Slice index 183; CT image 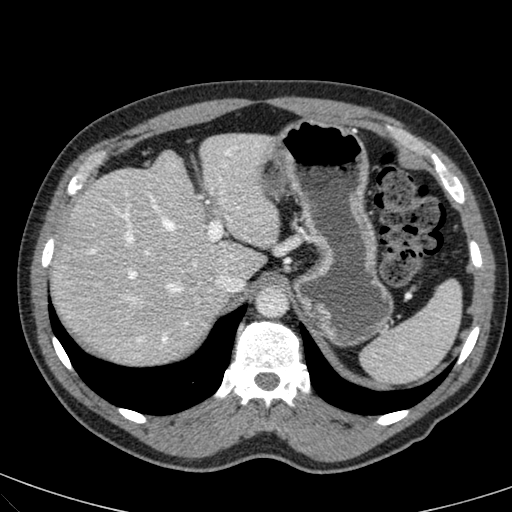
<segmentation>
  <liver>52, 133, 277, 364</liver>
</segmentation>